Abdomen | CT slice | 512x512 | Slice index 51

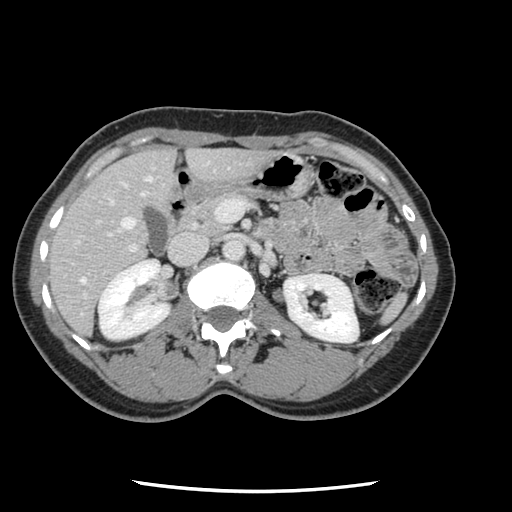

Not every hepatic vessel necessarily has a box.
6 hepatic vessel regions are located at (121, 217, 134, 229), (141, 191, 145, 195), (129, 245, 135, 250), (145, 176, 150, 180), (80, 278, 85, 281), (108, 198, 112, 203).